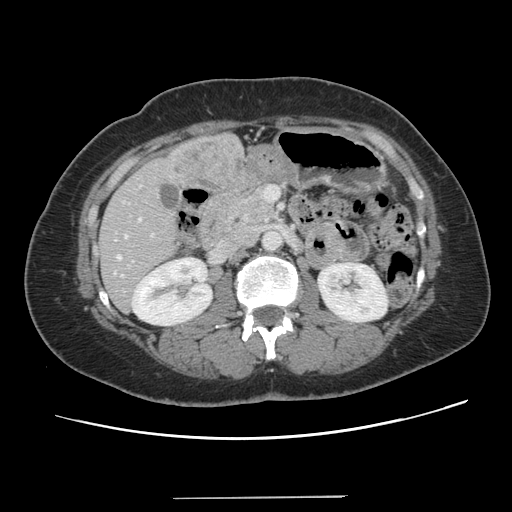
CT image | 512x512 px
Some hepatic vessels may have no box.
6 hepatic vessel regions are bounded by (left=124, top=235, right=127, bottom=238), (left=121, top=274, right=123, bottom=276), (left=138, top=218, right=141, bottom=220), (left=114, top=271, right=115, bottom=273), (left=117, top=255, right=121, bottom=259), (left=151, top=234, right=153, bottom=236). The liver tumor is located at (left=172, top=139, right=241, bottom=188).